Liver. Field of view 360 mm wide, 0.80 mm slice spacing. CT image. 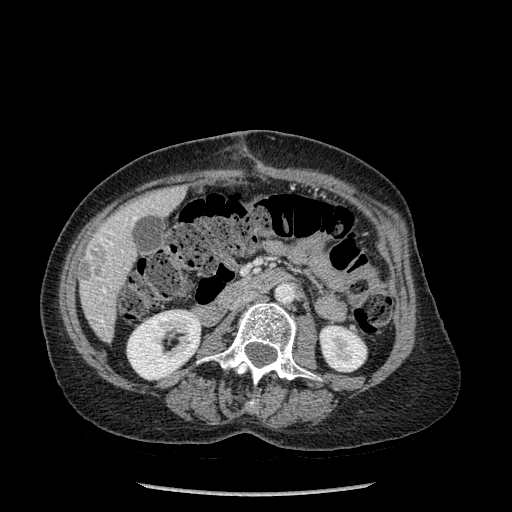

<segmentation>
  <hepatic_lesion>rect(91, 247, 105, 262); rect(79, 260, 90, 278)</hepatic_lesion>
  <bone>rect(247, 396, 257, 410); rect(198, 301, 315, 384)</bone>
  <liver>rect(78, 186, 185, 342)</liver>
  <kidney>rect(127, 310, 200, 379); rect(320, 326, 366, 371)</kidney>
</segmentation>